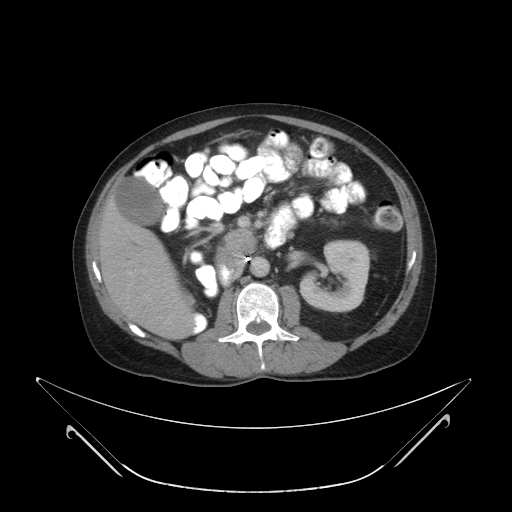 CT slice.

The pancreas is bounded by box=[214, 227, 257, 280].